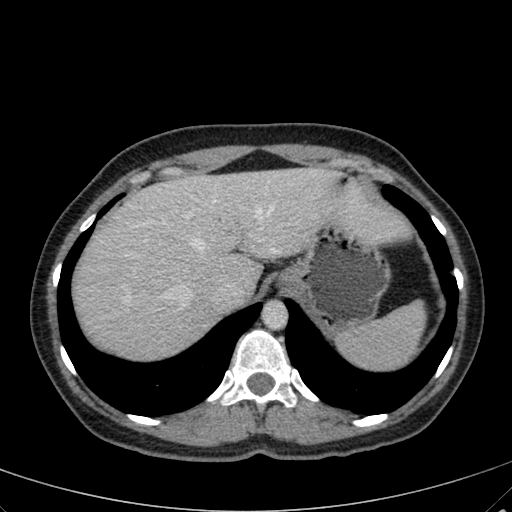
512x512, Liver, CT image
<segmentation>
  <liver><box>72,166,411,360</box></liver>
</segmentation>